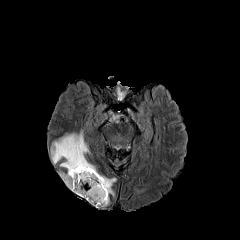
FLAIR MR image.
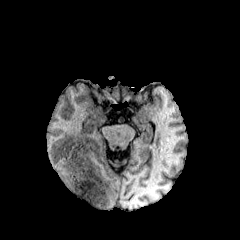
T1-weighted MRI.
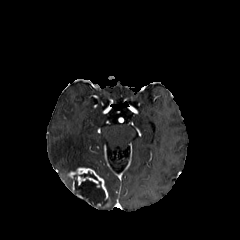
Same slice, post-contrast T1-weighted MRI.
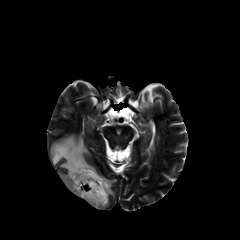
T2-weighted magnetic resonance.
Brain
Enhancing tumor at <box>61,167,108,200</box>.
Non-enhancing tumor core at <box>79,171,98,180</box>, <box>73,175,109,209</box>.
Edema at <box>50,133,116,197</box>, <box>62,178,72,189</box>.